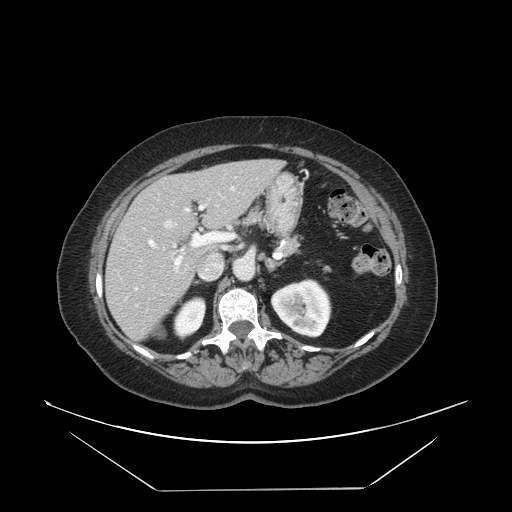 Abdomen | CT image | 512x512

<segmentation>
  <pancreas>box(235, 206, 301, 256)</pancreas>
</segmentation>